MR | Medial temporal lobe 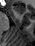
<segmentation>
  <anterior_hippocampus>box=[12, 5, 24, 13]</anterior_hippocampus>
</segmentation>